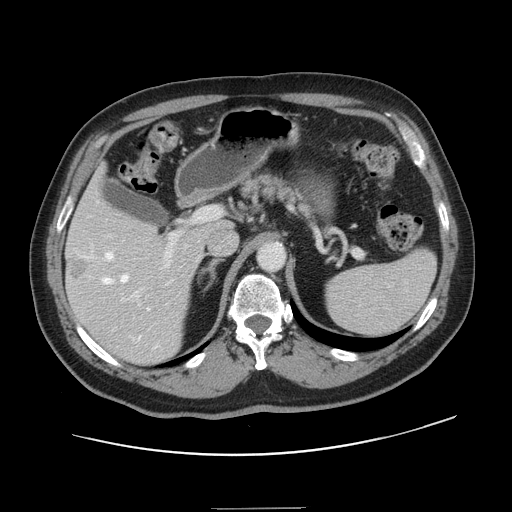 Computed tomography
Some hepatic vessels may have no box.
<segmentation>
  <hepatic_vessel>[147, 308, 149, 309], [121, 275, 127, 282], [79, 255, 88, 257], [135, 292, 138, 296], [155, 346, 157, 347], [103, 278, 111, 283], [165, 241, 175, 265], [122, 298, 124, 300], [106, 252, 112, 259], [137, 336, 140, 339]</hepatic_vessel>
  <liver_tumor>[68, 258, 90, 279]</liver_tumor>
</segmentation>